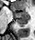

Hippocampus, MR
Posterior hippocampus at left=16, top=20, right=27, bottom=26.
Anterior hippocampus at left=15, top=11, right=28, bottom=19.